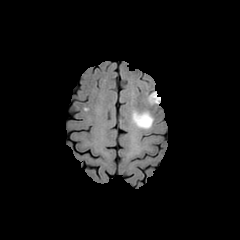
FLAIR magnetic resonance.
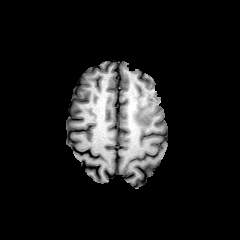
Same slice, T1-weighted magnetic resonance.
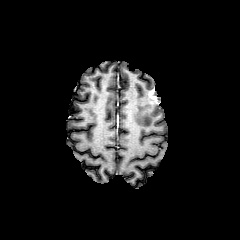
Post-contrast T1-weighted MRI.
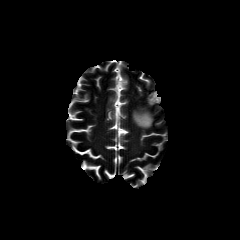
T2-weighted MRI.
Image size 240x240
Enhancing tumor = rect(149, 88, 160, 103).
Edema = rect(132, 107, 153, 129).